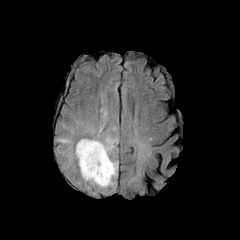
FLAIR MRI.
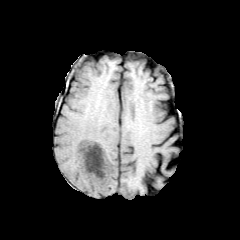
T1-weighted MRI of the same slice.
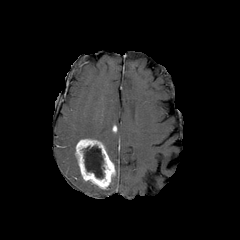
Post-contrast T1-weighted MR.
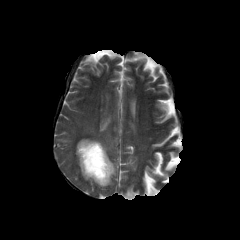
T2-weighted magnetic resonance.
Brain
<segmentation>
  <edema><bbox>74, 104, 120, 192</bbox>, <bbox>54, 128, 107, 195</bbox></edema>
  <non-enhancing_tumor_core><bbox>82, 146, 105, 179</bbox></non-enhancing_tumor_core>
  <enhancing_tumor><bbox>75, 139, 115, 188</bbox></enhancing_tumor>
</segmentation>